Lower abdomen. Slice 213 of 733. CT slice.

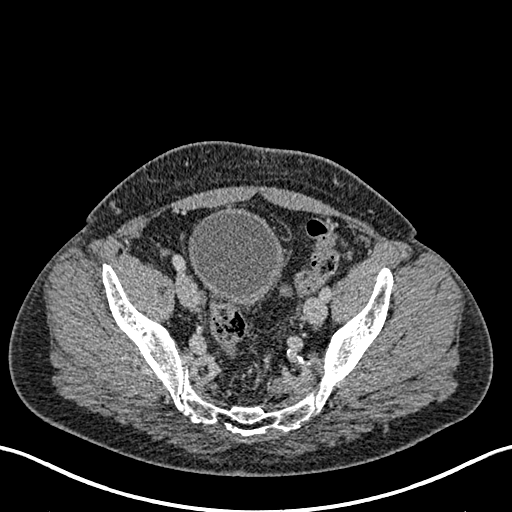 Urinary bladder = region(190, 211, 286, 308).